FLAIR MR.
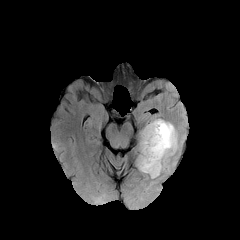
T1-weighted MRI.
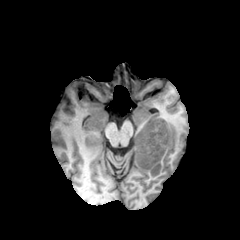
Post-contrast T1-weighted magnetic resonance.
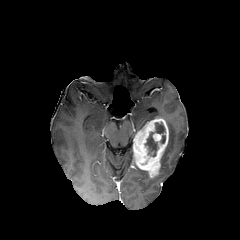
T2-weighted MR.
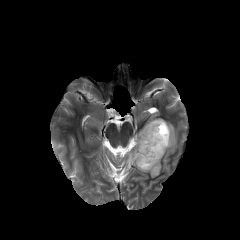
Brain.
Edema: bounding box 153, 121, 178, 178.
Enhancing tumor: bounding box 133, 118, 169, 178.
Non-enhancing tumor core: bounding box 145, 122, 165, 156.